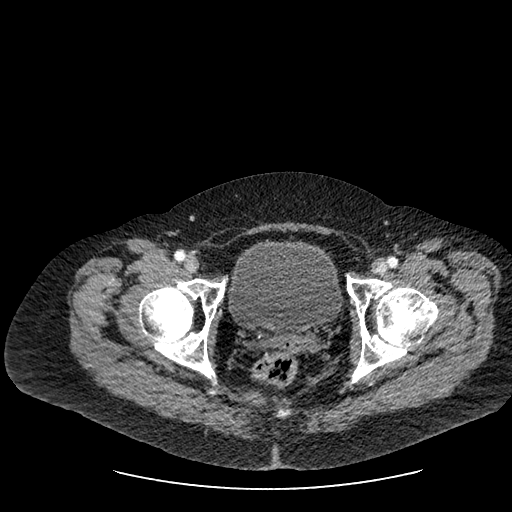
CT image; 512x512
Annotated regions:
• urinary bladder: 228, 241, 342, 337